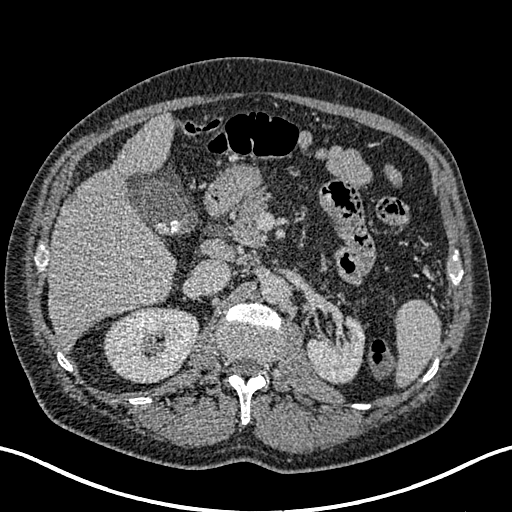 CT slice, Liver
{
  "liver": [
    "[49, 113, 175, 349]"
  ],
  "kidney": [
    "[308, 319, 364, 382]",
    "[105, 309, 198, 382]"
  ]
}